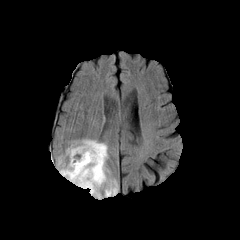
FLAIR MR image.
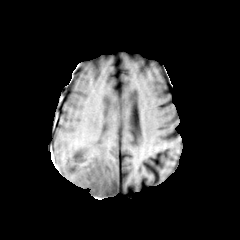
T1-weighted magnetic resonance.
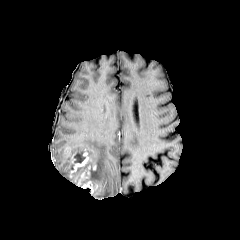
Same slice, post-contrast T1-weighted MR.
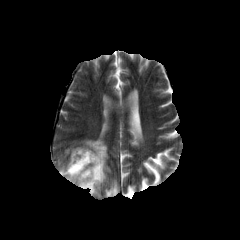
Same slice, T2-weighted MRI.
240x240 px; Head
enhancing_tumor:
  - region(78, 166, 98, 192)
  - region(70, 152, 89, 176)
non-enhancing_tumor_core:
  - region(69, 167, 88, 184)
edema:
  - region(60, 139, 118, 197)